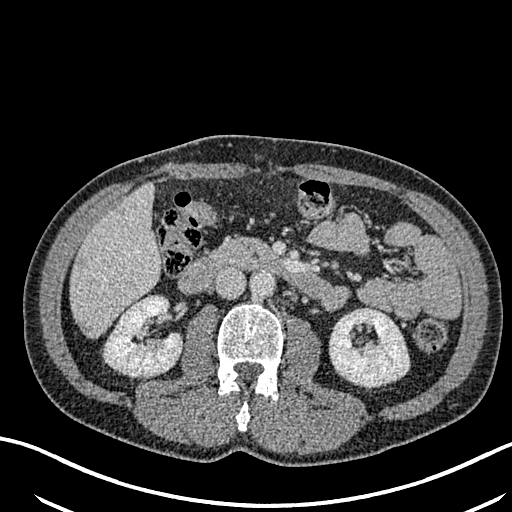
CT image.
liver: 70, 184, 158, 336 | focal liver lesion: 75, 255, 87, 268; 76, 319, 93, 335; 116, 206, 125, 216 | kidney: 105, 296, 181, 375; 330, 309, 408, 386